FLAIR magnetic resonance.
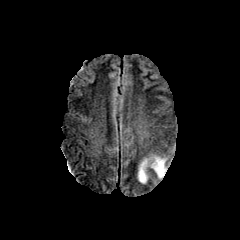
T1-weighted MRI.
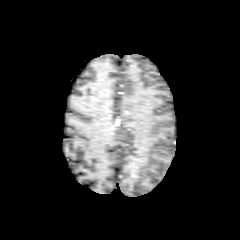
Post-contrast T1-weighted magnetic resonance.
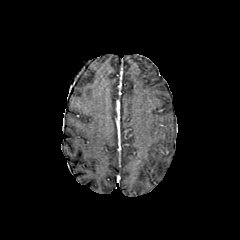
T2-weighted MR image.
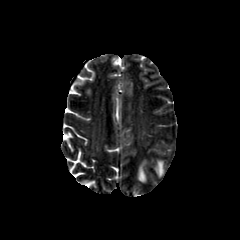
240x240, Head
2 edema regions appear at [154, 159, 164, 176], [138, 161, 146, 182].